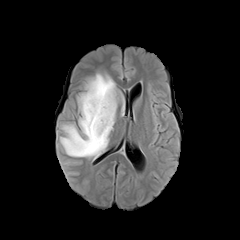
FLAIR MR image.
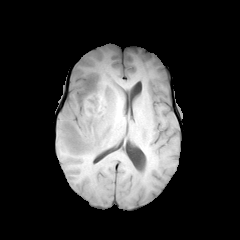
T1-weighted MR image.
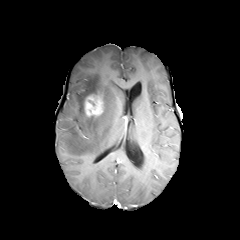
Post-contrast T1-weighted MR.
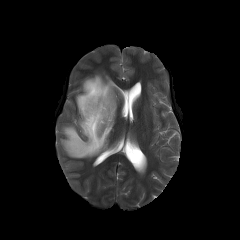
T2-weighted MRI of the same slice.
The enhancing tumor is bounded by {"x1": 86, "y1": 100, "x2": 102, "y2": 115}. 2 edema regions are bounded by {"x1": 121, "y1": 95, "x2": 124, "y2": 116}, {"x1": 59, "y1": 73, "x2": 117, "y2": 160}. The non-enhancing tumor core appears at {"x1": 88, "y1": 94, "x2": 104, "y2": 110}.